FLAIR MR.
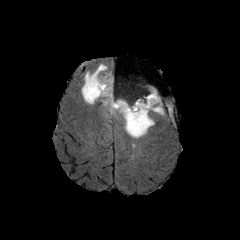
T1-weighted MRI.
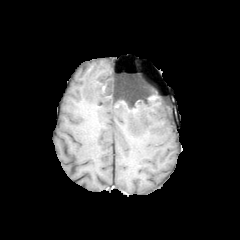
Post-contrast T1-weighted magnetic resonance.
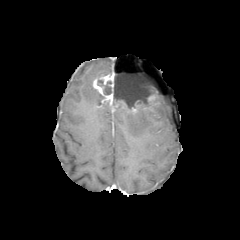
T2-weighted MR image.
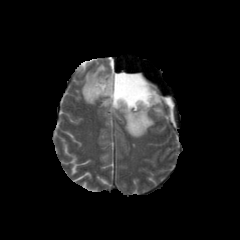
3 edema regions are located at [x1=114, y1=75, x2=119, y2=91], [x1=80, y1=63, x2=111, y2=103], [x1=101, y1=90, x2=165, y2=138]. The non-enhancing tumor core is bounded by [x1=103, y1=81, x2=149, y2=114]. The enhancing tumor appears at [x1=92, y1=72, x2=117, y2=111].